Brain, Field of view 240 mm wide, 1.00 mm slice spacing
FLAIR MR image.
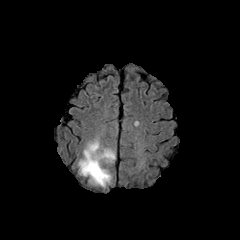
T1-weighted MRI.
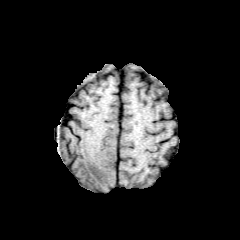
Post-contrast T1-weighted MRI.
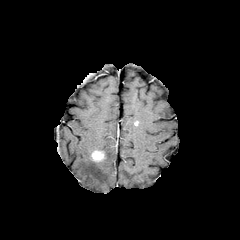
T2-weighted MR.
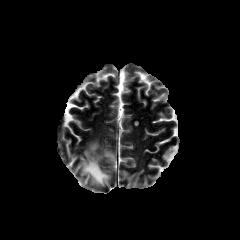
The enhancing tumor lies within 91:150:104:161. The edema is located at 77:138:115:187.